CT.
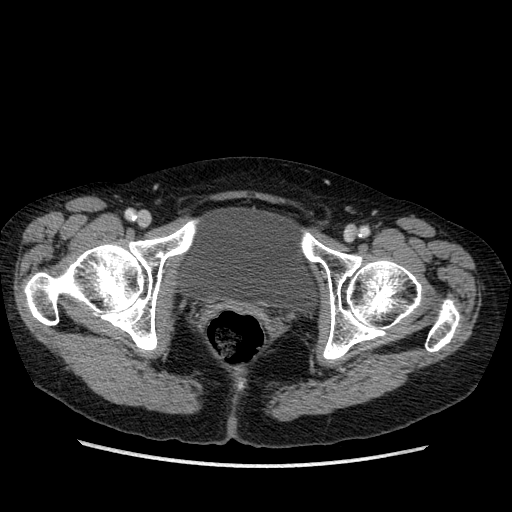 urinary_bladder:
  - (x1=176, y1=207, x2=320, y2=320)